FLAIR MR image.
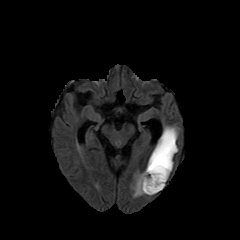
T1-weighted magnetic resonance.
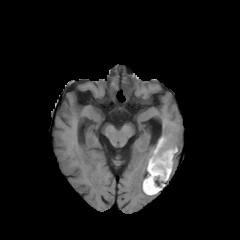
Post-contrast T1-weighted MRI.
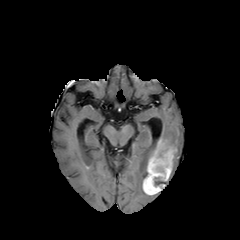
T2-weighted MR image.
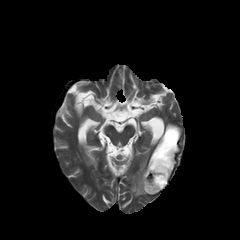
Image size 240x240; Head
Non-enhancing tumor core: x1=154 y1=177 x2=166 y2=191, x1=158 y1=129 x2=177 y2=158.
Edema: x1=132 y1=170 x2=146 y2=197, x1=162 y1=122 x2=179 y2=151.
Enhancing tumor: x1=143 y1=140 x2=173 y2=194.